Head.
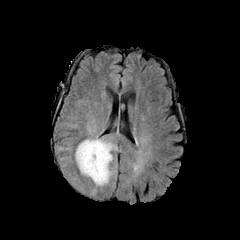
FLAIR MR.
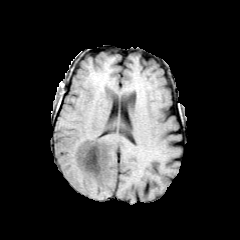
T1-weighted MR image.
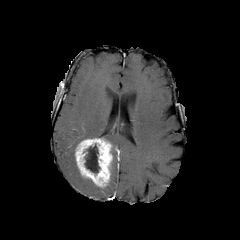
Post-contrast T1-weighted MR.
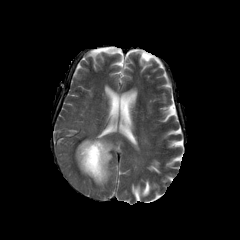
T2-weighted MRI.
The enhancing tumor appears at l=75, t=138, r=112, b=186. 3 edema regions are bounded by l=84, t=177, r=104, b=195; l=66, t=122, r=79, b=128; l=84, t=116, r=121, b=186. The non-enhancing tumor core is at l=85, t=145, r=100, b=173.